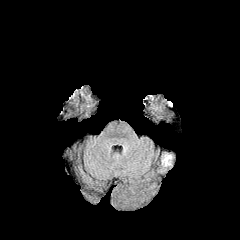
FLAIR MR image.
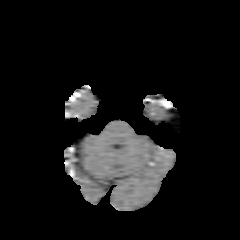
Same slice, T1-weighted MR image.
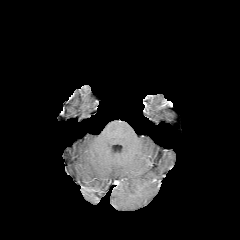
Post-contrast T1-weighted MR image of the same slice.
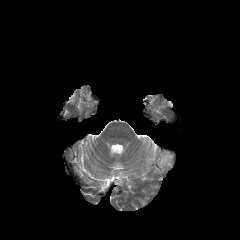
T2-weighted magnetic resonance.
Head.
The edema appears at x1=161, y1=153, x2=173, y2=166.